CT slice | 512x512 | Field of view 380x380 mm

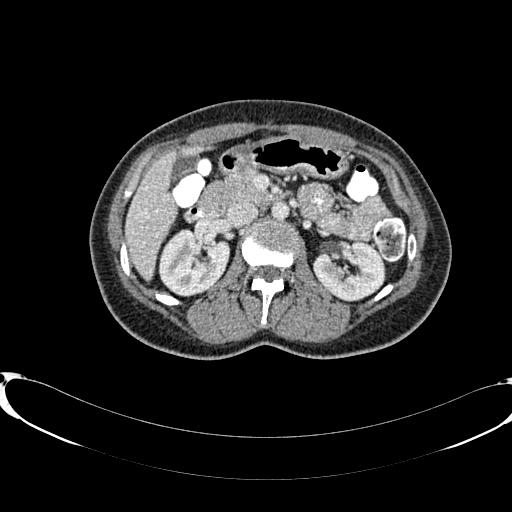 2 kidney regions are bounded by rect(160, 231, 228, 294); rect(314, 243, 383, 299). 2 liver regions are located at rect(125, 152, 176, 278); rect(182, 147, 203, 155).